Slice 46 of 101; Abdomen; CT scan slice 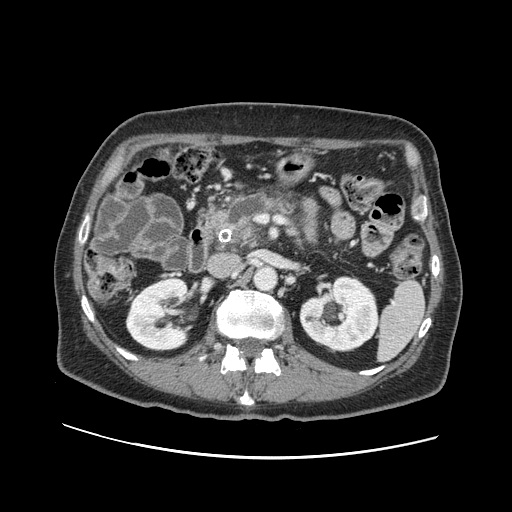 pancreas:
  - {"x1": 197, "y1": 190, "x2": 303, "y2": 254}